Slice 83 of 155
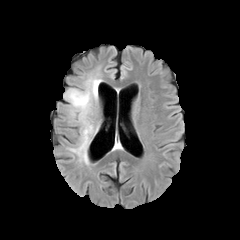
FLAIR MRI.
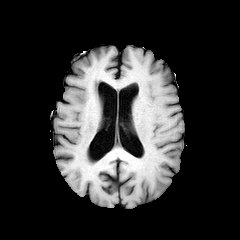
Same slice, T1-weighted MRI.
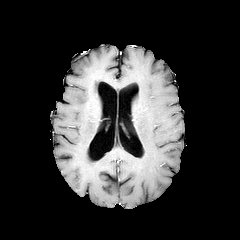
Same slice, post-contrast T1-weighted magnetic resonance.
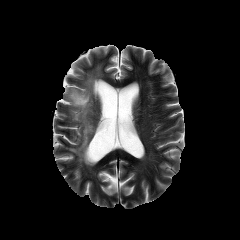
Same slice, T2-weighted MR image.
The edema is at (65, 72, 103, 166).